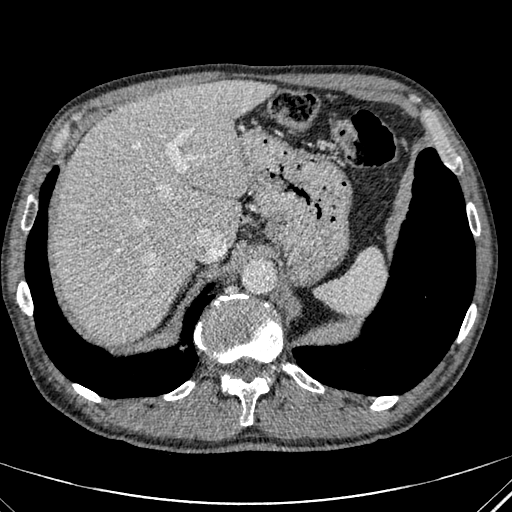 Abdomen; CT image

The liver lies within (56,80,275,342).